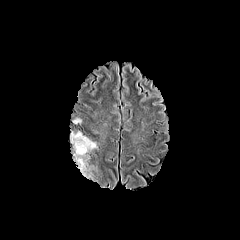
FLAIR MR image.
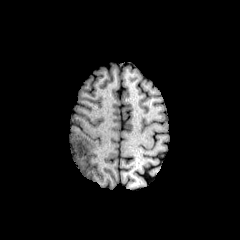
Same slice, T1-weighted MRI.
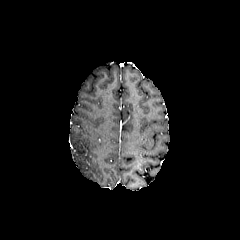
Post-contrast T1-weighted MRI.
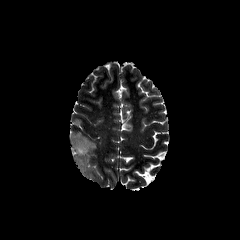
T2-weighted MR image.
edema:
  - (x1=70, y1=131, x2=97, y2=176)